Hippocampus | MRI slice 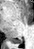
The posterior hippocampus is bounded by bbox=[9, 38, 22, 43].